CT, Slice index 293, 512x512 px 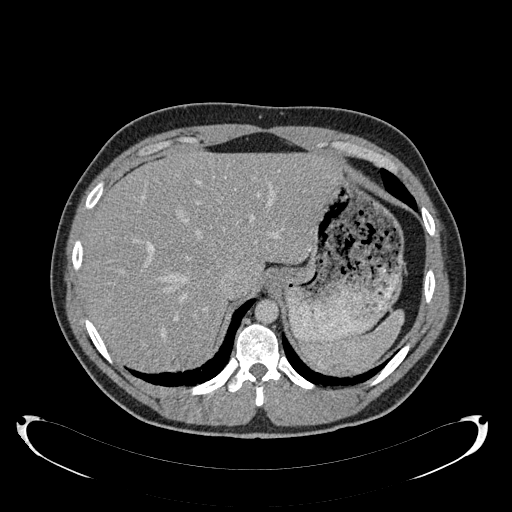 The liver lies within {"x1": 82, "y1": 153, "x2": 338, "y2": 367}.